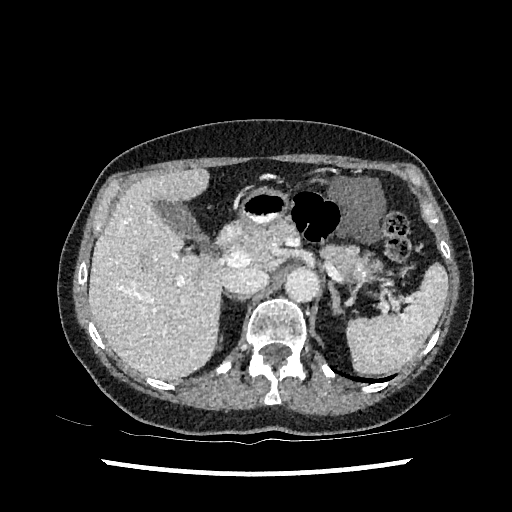
Abdomen | CT scan slice | Image size 512x512
{"liver": ["[x1=90, y1=168, x2=220, y2=378]"], "liver_lesion": ["[x1=141, y1=252, x2=151, y2=269]"]}